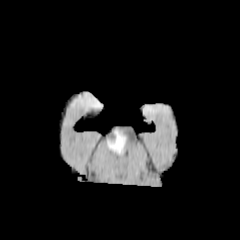
FLAIR MR image.
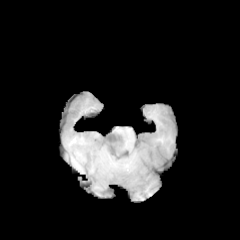
T1-weighted MRI.
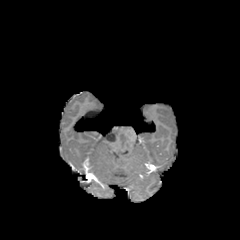
Same slice, post-contrast T1-weighted MR image.
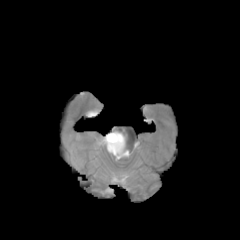
T2-weighted MR image of the same slice.
Brain | 240x240 px
non-enhancing tumor core: bbox=[107, 133, 124, 153] | edema: bbox=[112, 127, 128, 146]